CT scan slice
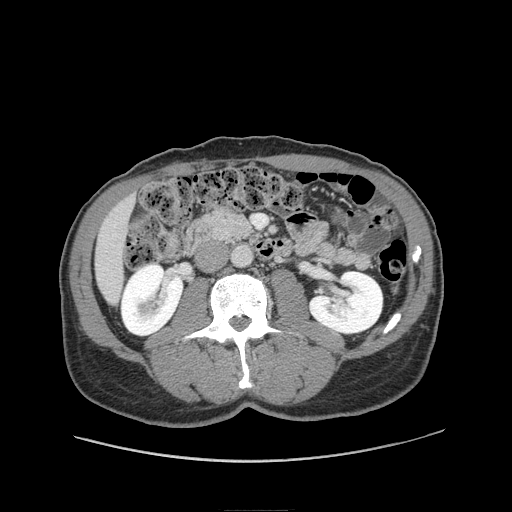 {
  "pancreas": [
    "x1=204 y1=210 x2=252 y2=240"
  ]
}